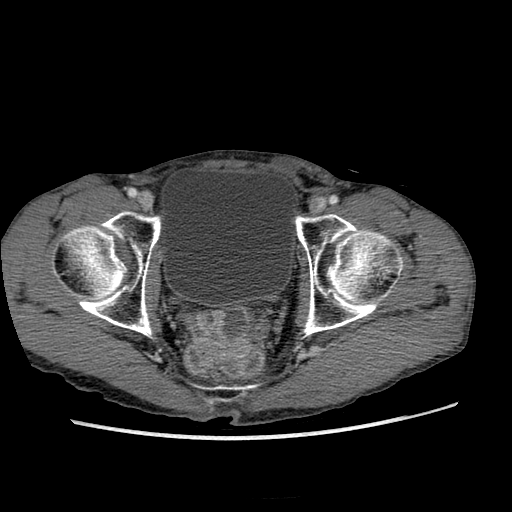

CT slice
urinary bladder: [160,167,296,301]